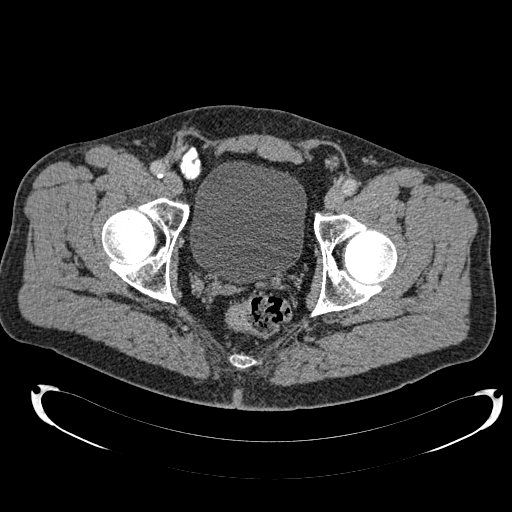 Image size 512x512 | CT image
urinary bladder: (x1=190, y1=161, x2=306, y2=284)